FLAIR MR image.
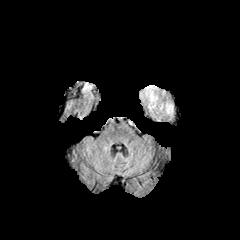
T1-weighted MRI.
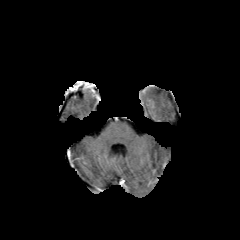
Post-contrast T1-weighted MR.
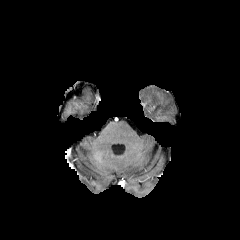
T2-weighted MR.
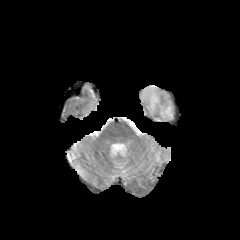
Brain
Edema: <bbox>140, 85, 173, 117</bbox>.